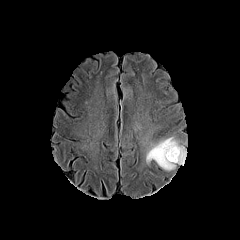
FLAIR magnetic resonance.
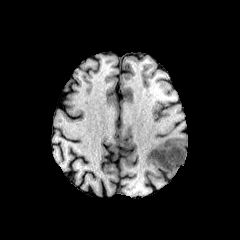
T1-weighted MR.
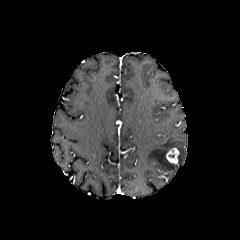
Post-contrast T1-weighted MR image.
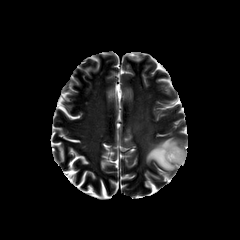
T2-weighted magnetic resonance.
Enhancing tumor: box(166, 148, 178, 163).
Edema: box(147, 137, 186, 170).